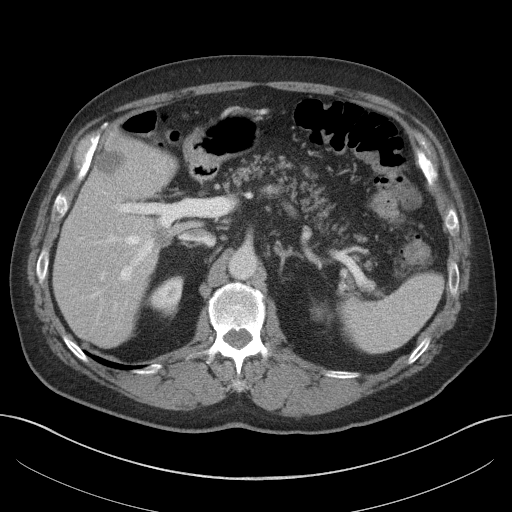

Abdomen, Computed tomography, Image size 512x512

{
  "kidney": [
    "box=[152, 279, 180, 307]"
  ],
  "hepatic_lesion": [
    "box=[97, 151, 123, 171]",
    "box=[153, 229, 169, 245]"
  ],
  "liver": [
    "box=[54, 134, 172, 346]"
  ]
}